Slice 16 of 55, CT image
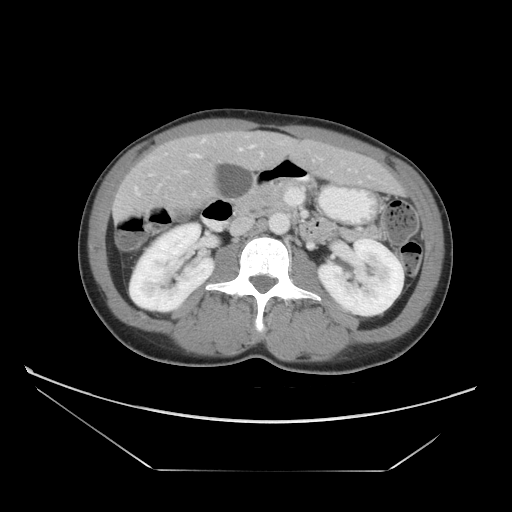
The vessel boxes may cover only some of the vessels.
Findings:
* hepatic vessel: 238, 148, 243, 150; 249, 145, 255, 148; 188, 153, 201, 157